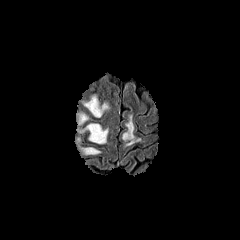
FLAIR MR image.
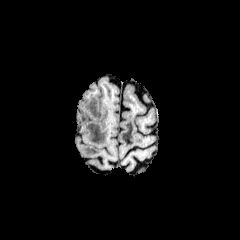
T1-weighted MRI of the same slice.
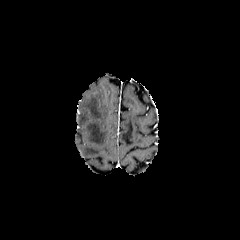
Post-contrast T1-weighted MR.
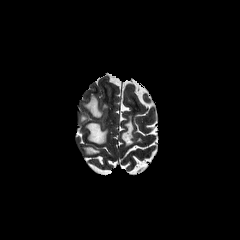
T2-weighted MRI of the same slice.
Brain
Annotated regions:
- edema: bbox=[77, 138, 99, 155]; bbox=[76, 123, 108, 144]; bbox=[77, 113, 87, 124]; bbox=[82, 95, 108, 117]